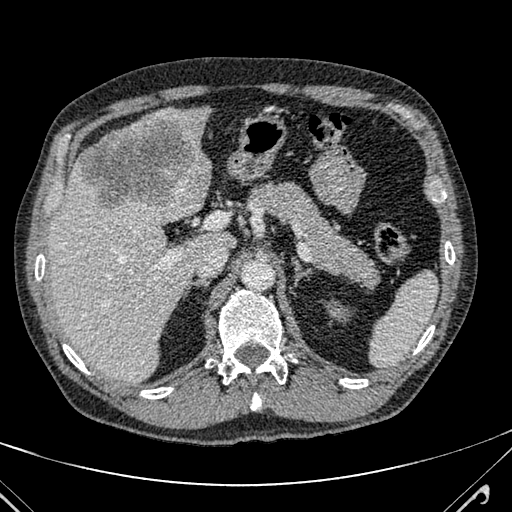
512x512 px. CT.

<segmentation>
  <focal_liver_lesion>[79,112,209,209]</focal_liver_lesion>
  <liver>[158,106,208,148], [48,155,234,382], [110,114,152,135]</liver>
</segmentation>